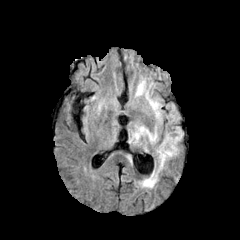
FLAIR MR image.
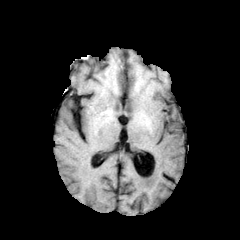
T1-weighted MR image.
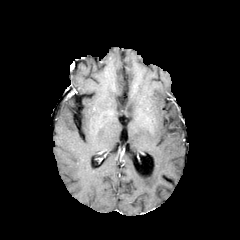
Same slice, post-contrast T1-weighted magnetic resonance.
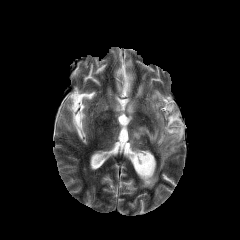
Same slice, T2-weighted magnetic resonance.
Brain | Image size 240x240
- edema: 129, 91, 183, 188; 134, 79, 146, 97